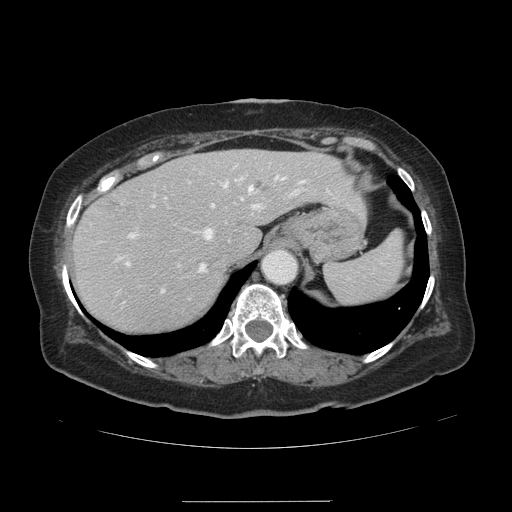
Liver; Computed tomography
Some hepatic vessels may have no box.
15 hepatic vessel regions are located at [x1=275, y1=175, x2=284, y2=179], [x1=163, y1=196, x2=165, y2=198], [x1=126, y1=259, x2=129, y2=264], [x1=248, y1=185, x2=253, y2=191], [x1=299, y1=180, x2=303, y2=183], [x1=291, y1=190, x2=298, y2=194], [x1=151, y1=204, x2=153, y2=205], [x1=252, y1=204, x2=259, y2=207], [x1=204, y1=229, x2=211, y2=237], [x1=211, y1=204, x2=213, y2=206], [x1=235, y1=177, x2=242, y2=180], [x1=220, y1=181, x2=226, y2=186], [x1=129, y1=233, x2=133, y2=236], [x1=117, y1=256, x2=122, y2=259], [x1=161, y1=288, x2=164, y2=292]. 2 liver tumor regions are bounded by [x1=254, y1=180, x2=264, y2=190], [x1=101, y1=196, x2=120, y2=208].